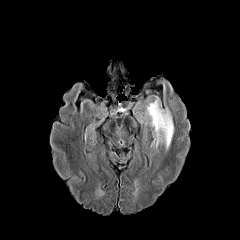
FLAIR MRI.
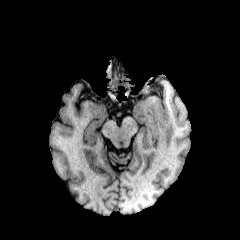
Same slice, T1-weighted MR image.
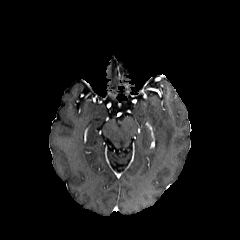
Same slice, post-contrast T1-weighted MR image.
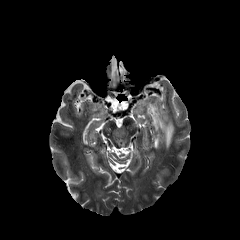
Same slice, T2-weighted MRI.
Edema at x1=145 y1=98 x2=174 y2=153.